240x240 px, Field of view 240 mm wide, 1.00 mm slice spacing
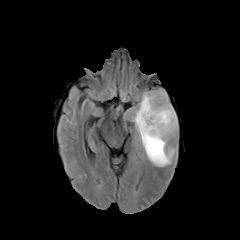
FLAIR MR.
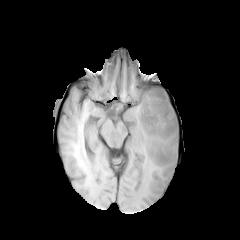
Same slice, T1-weighted magnetic resonance.
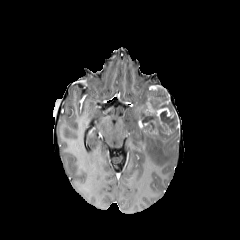
Post-contrast T1-weighted magnetic resonance.
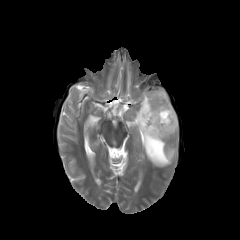
T2-weighted MR.
{"edema": ["l=129, t=89, r=178, b=167"], "enhancing_tumor": ["l=146, t=102, r=171, b=118", "l=149, t=85, r=165, b=90"], "non-enhancing_tumor_core": ["l=137, t=88, r=177, b=137"]}